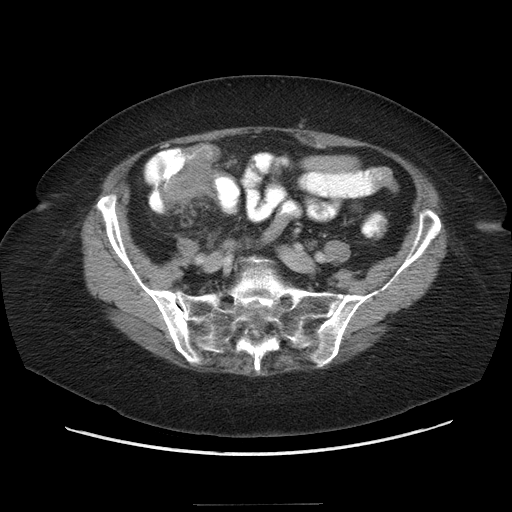
Image size 512x512; CT scan slice

colon_tumor:
  - box=[157, 145, 221, 210]